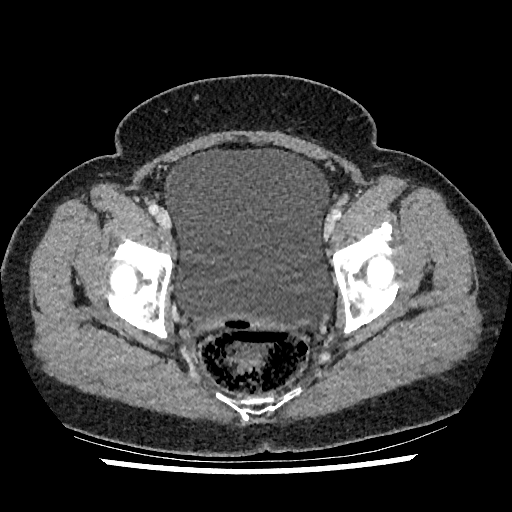

CT slice
The urinary bladder lies within (164,148,334,330).